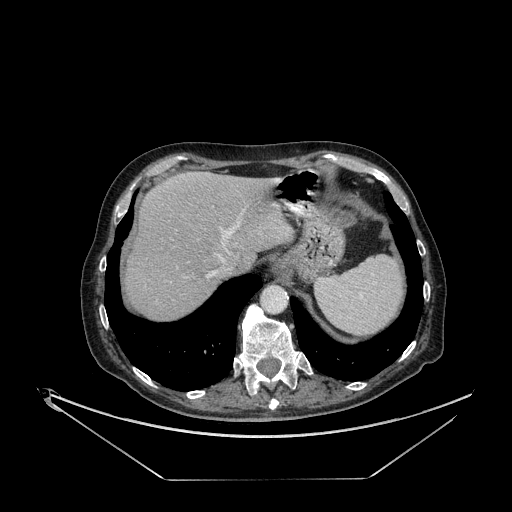 512x512. CT slice.
<segmentation>
  <liver>(left=125, top=171, right=288, bottom=319)</liver>
</segmentation>